MR image, Medial temporal lobe 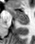

<segmentation>
  <anterior_hippocampus>[8,7,28,18]</anterior_hippocampus>
  <posterior_hippocampus>[17,19,28,24]</posterior_hippocampus>
</segmentation>